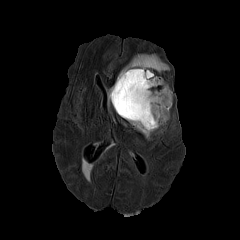
FLAIR MR.
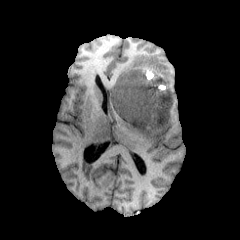
T1-weighted magnetic resonance.
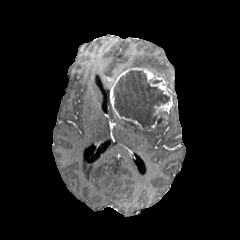
Post-contrast T1-weighted MRI.
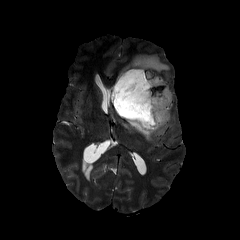
T2-weighted MR image.
Brain | 240x240 px
enhancing tumor: x1=109, y1=67, x2=172, y2=124 | non-enhancing tumor core: x1=113, y1=70, x2=170, y2=129 | edema: x1=118, y1=53, x2=169, y2=76; x1=132, y1=123, x2=167, y2=140; x1=107, y1=88, x2=110, y2=108